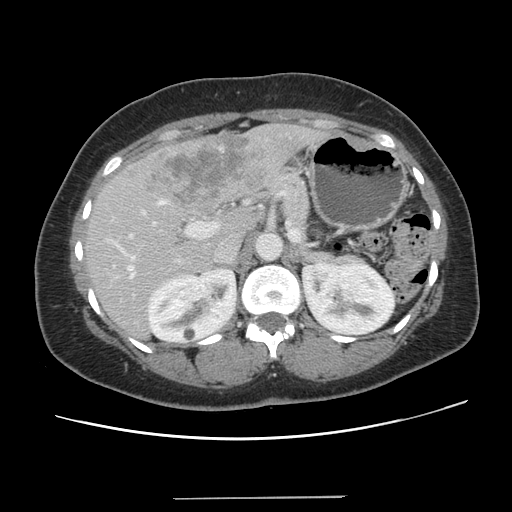
CT
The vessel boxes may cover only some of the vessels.
The liver tumor is bounded by 148:133:260:206. 9 hepatic vessel regions are bounded by 129:234:132:237, 128:266:135:277, 153:222:155:225, 186:224:195:234, 142:211:144:214, 108:240:134:259, 200:237:203:238, 159:200:167:204, 198:222:217:236.